CT slice. Liver. Slice 181 of 401.
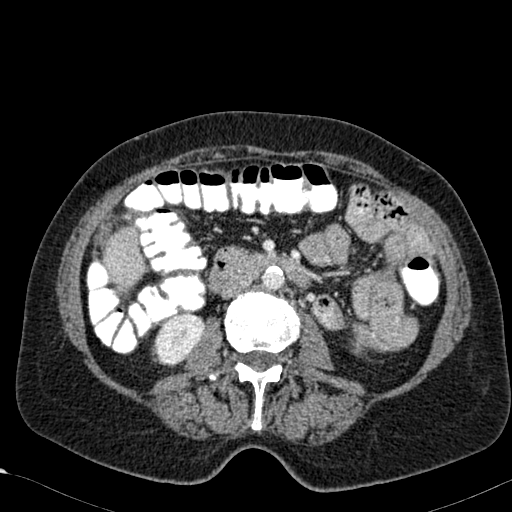
2 kidney regions appear at [x1=154, y1=307, x2=205, y2=364], [x1=356, y1=333, x2=369, y2=350]. The liver is bounded by [x1=106, y1=227, x2=142, y2=288].